CT image, 512x512, Image width 360 mm, Slice 59/127
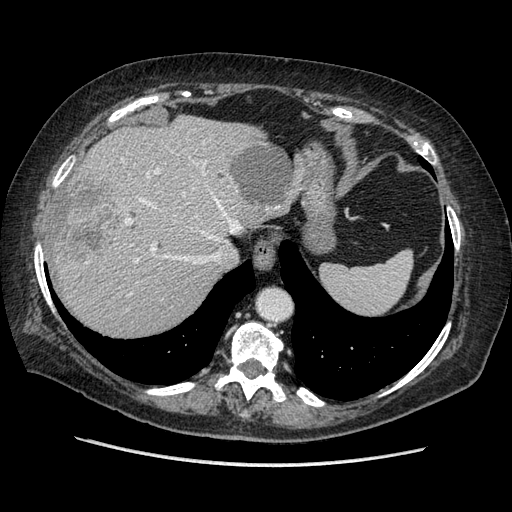 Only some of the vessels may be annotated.
{"liver_tumor": ["left=52, top=180, right=119, bottom=257"], "hepatic_vessel": ["left=147, top=173, right=148, bottom=176", "left=134, top=259, right=137, bottom=260", "left=178, top=253, right=219, bottom=262", "left=216, top=199, right=221, bottom=208", "left=138, top=198, right=148, bottom=203", "left=156, top=171, right=158, bottom=172", "left=125, top=219, right=131, bottom=223", "left=230, top=220, right=238, bottom=231", "left=150, top=243, right=155, bottom=253"]}